CT image; 512x512 px; Slice 76/107; Abdomen 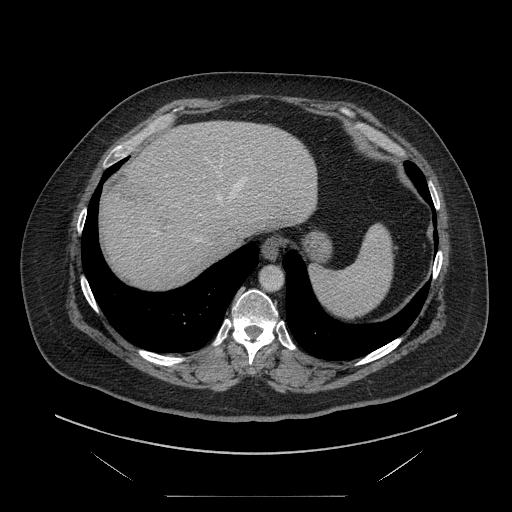 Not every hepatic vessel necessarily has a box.
Liver tumor — (113, 175, 148, 202).
Hepatic vessel — (182, 233, 185, 236), (189, 236, 203, 241), (216, 176, 247, 205).